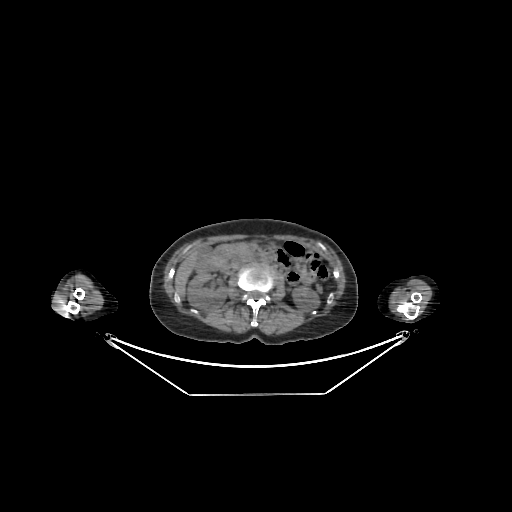

CT image. 512x512. 2 kidney regions appear at 292 284 319 313, 186 271 229 309. The liver is at 175 252 203 295.